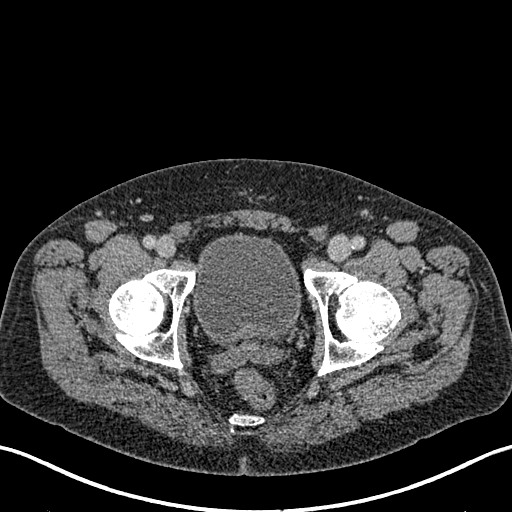

CT slice
urinary bladder: (193, 233, 301, 336)